CT scan slice | Liver

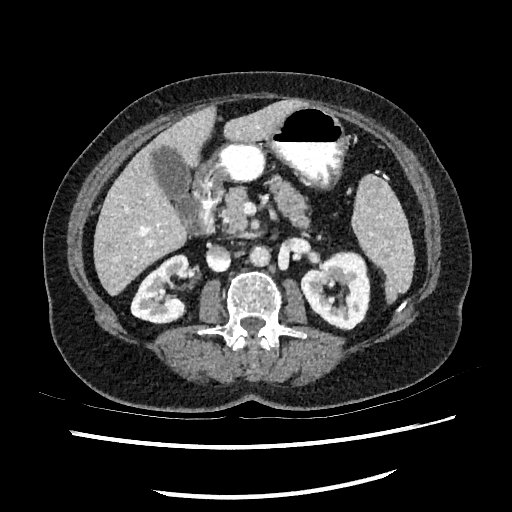 {
  "liver": [
    "box=[225, 99, 302, 142]",
    "box=[94, 106, 215, 293]"
  ],
  "kidney": [
    "box=[301, 254, 369, 328]",
    "box=[131, 256, 187, 322]"
  ]
}